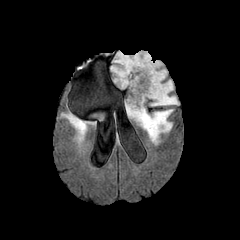
FLAIR MR image.
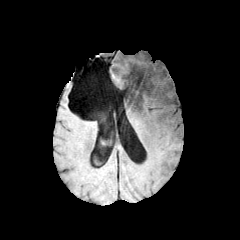
Same slice, T1-weighted MRI.
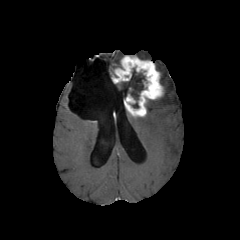
Post-contrast T1-weighted MR image of the same slice.
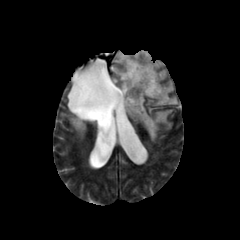
T2-weighted MRI.
Image size 240x240.
edema:
  - [94,112,105,119]
  - [66,113,86,139]
  - [149,61,179,106]
  - [126,108,173,142]
  - [135,51,151,59]
  - [110,51,124,75]
enhancing_tumor:
  - [113,55,163,116]
non-enhancing_tumor_core:
  - [116,70,145,100]